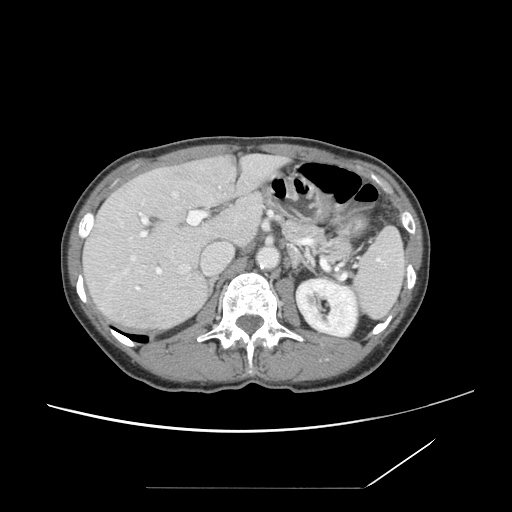

CT slice
- pancreas: (279, 218, 354, 270)